Slice index 75; Image width 240 mm; Brain
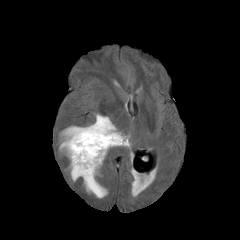
FLAIR MR.
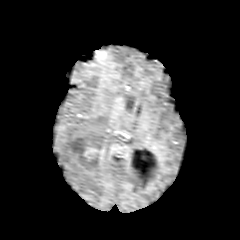
T1-weighted magnetic resonance.
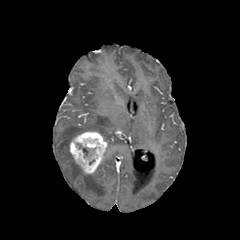
Same slice, post-contrast T1-weighted MR image.
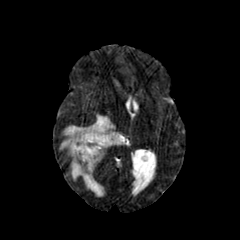
T2-weighted MR image.
The enhancing tumor appears at (left=68, top=131, right=113, bottom=175). 2 edema regions are located at (left=60, top=114, right=129, bottom=152), (left=70, top=158, right=107, bottom=197).